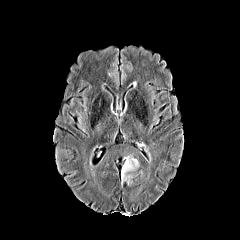
FLAIR MR image.
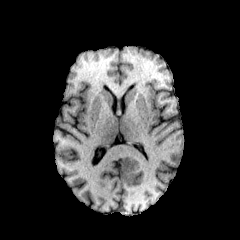
T1-weighted magnetic resonance.
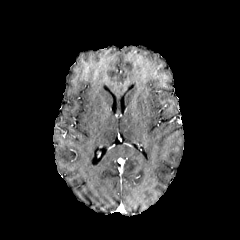
Post-contrast T1-weighted MRI of the same slice.
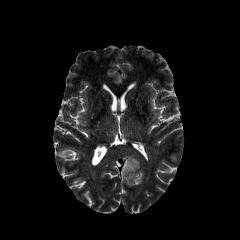
Same slice, T2-weighted MRI.
240x240 px
Edema: box=[121, 156, 139, 184].